MR image. Slice 20 of 29. Image size 38x52. Hippocampus.

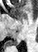 Posterior hippocampus: bounding box l=8, t=38, r=20, b=45.